Abdomen; Field of view 440x440 mm; CT image
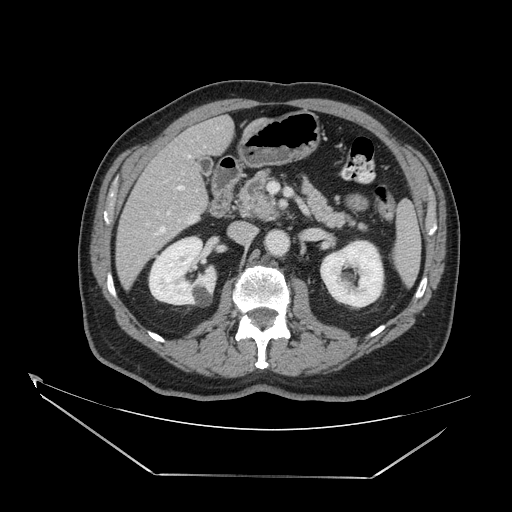

2 pancreas regions appear at region(238, 171, 275, 218); region(301, 179, 365, 230).